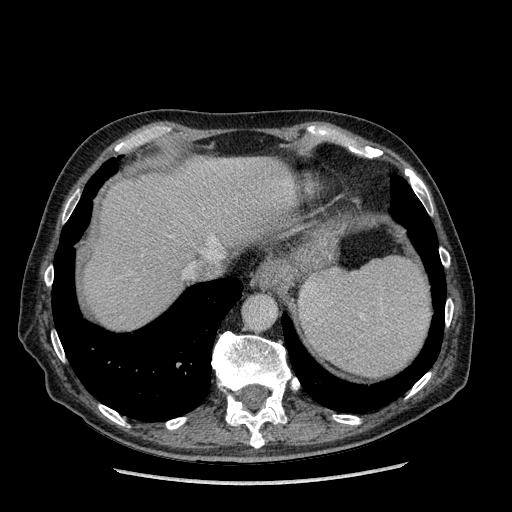
512x512 px; CT slice
The liver lies within {"x1": 83, "y1": 157, "x2": 291, "y2": 330}.